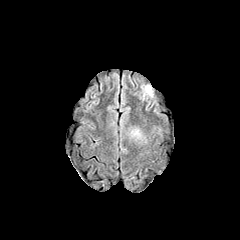
FLAIR magnetic resonance.
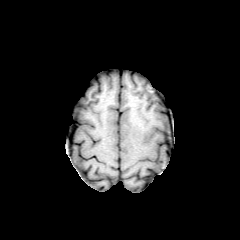
Same slice, T1-weighted magnetic resonance.
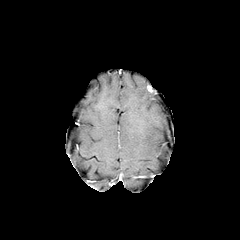
Same slice, post-contrast T1-weighted MR.
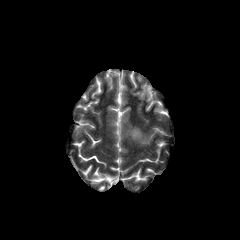
T2-weighted MRI of the same slice.
Brain
<segmentation>
  <edema><bbox>131, 129, 141, 139</bbox></edema>
</segmentation>